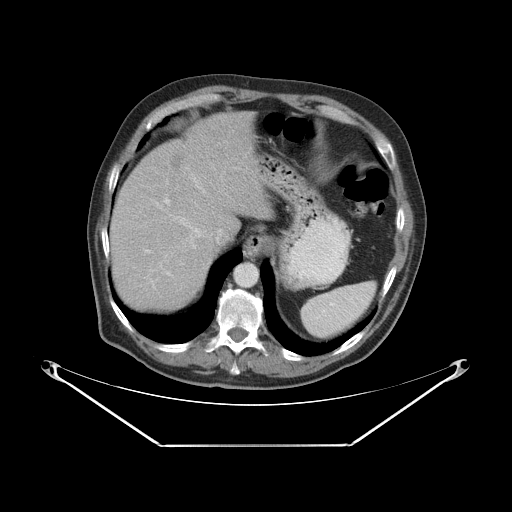
CT scan slice.
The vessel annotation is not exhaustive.
Hepatic vessel: bounding box bbox=[151, 280, 153, 285]; bbox=[152, 197, 169, 208]; bbox=[194, 178, 196, 183]; bbox=[198, 186, 203, 191]; bbox=[216, 230, 220, 240]; bbox=[173, 216, 200, 235].
Liver tumor: bounding box bbox=[167, 150, 183, 176].